CT scan slice | Field of view 438 mm wide, 0.70 mm slice spacing | Image size 512x512 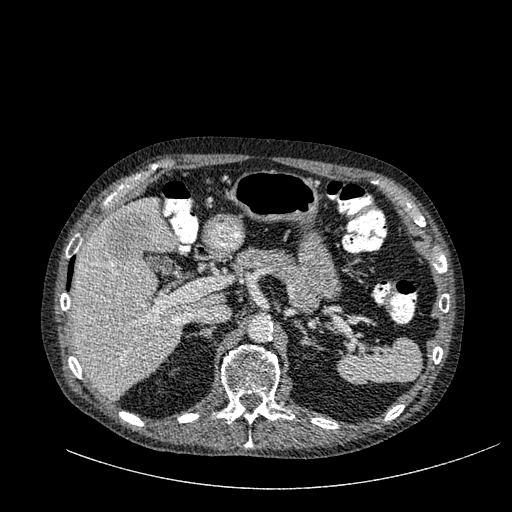 focal liver lesion: x1=104 y1=209 x2=153 y2=263 | liver: x1=71 y1=198 x2=224 y2=399